CT scan slice; Field of view 408x408 mm; Slice 19 of 83; Abdomen 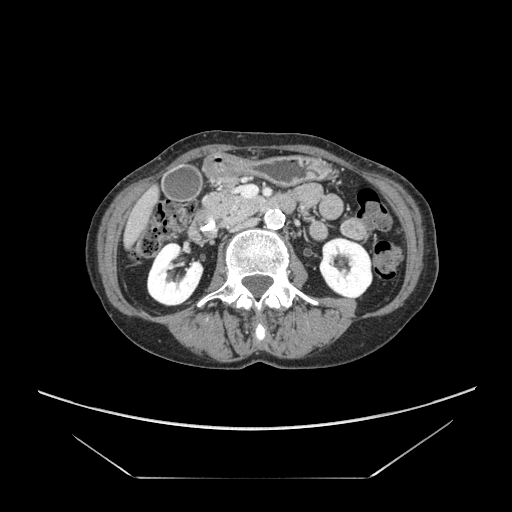
Annotated regions:
- pancreas: left=200, top=189, right=268, bottom=230